Head. Image width 240 mm.
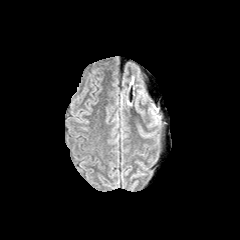
FLAIR MR image.
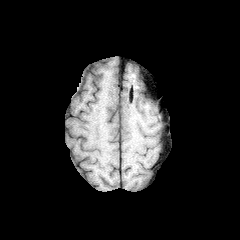
T1-weighted MR.
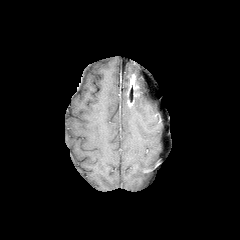
Same slice, post-contrast T1-weighted MR.
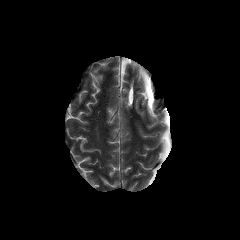
T2-weighted MR image.
Findings:
• edema: 128:77:147:107